240x240 px. Head.
FLAIR MR.
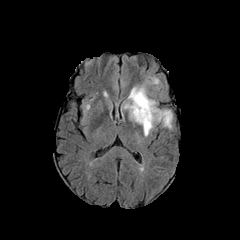
T1-weighted magnetic resonance.
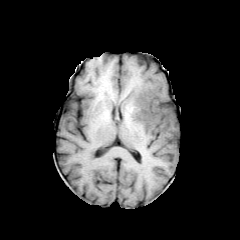
Post-contrast T1-weighted MRI.
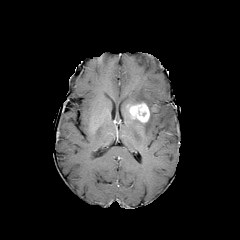
T2-weighted magnetic resonance.
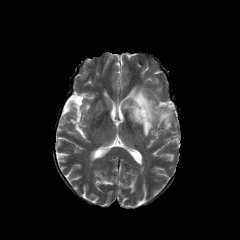
Enhancing tumor = (x1=129, y1=103, x2=149, y2=123).
Edema = (x1=128, y1=86, x2=172, y2=136).